T2-weighted MRI.
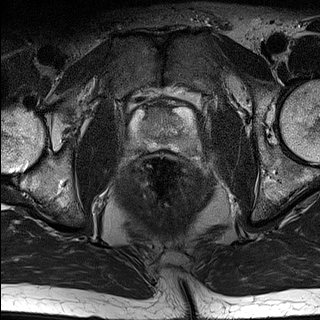
ADC MR.
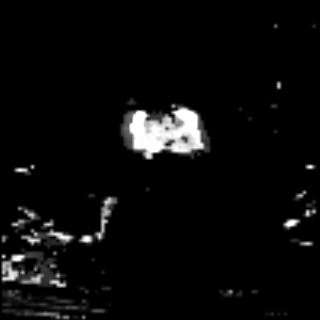
Annotated regions:
• prostate transition zone: <box>140,111,184,141</box>
• prostate peripheral zone: <box>130,111,193,147</box>